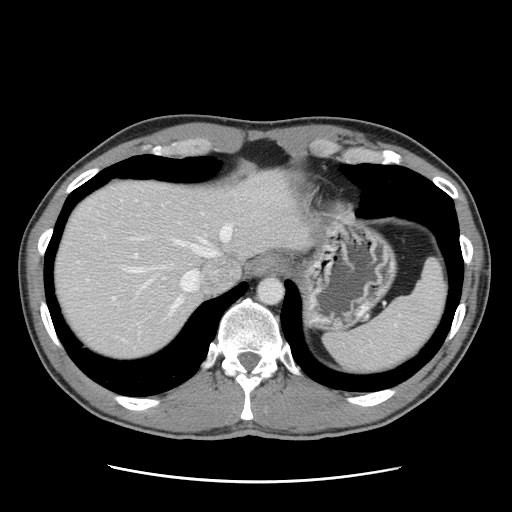

CT

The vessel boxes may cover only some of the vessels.
{"hepatic_vessel": ["200 239 207 243", "168 311 171 314", "180 270 198 290", "176 241 184 244", "132 238 143 238", "112 297 114 299", "142 280 150 287", "128 268 140 272", "190 244 216 256", "172 298 181 308", "134 254 137 256", "220 225 231 240"]}